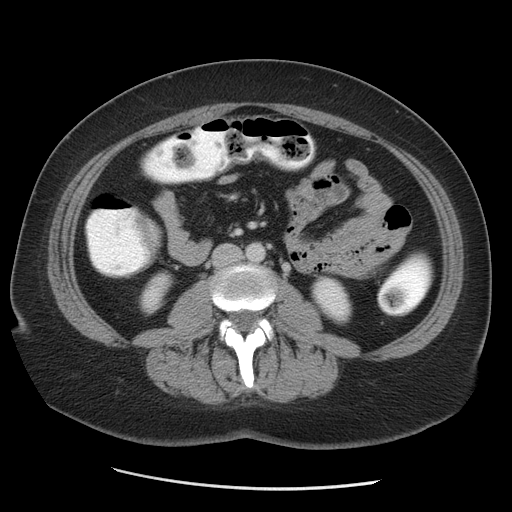
Abdomen; CT image
Kidney = 149, 289, 157, 300; 315, 279, 347, 316.